Brain
FLAIR MR image.
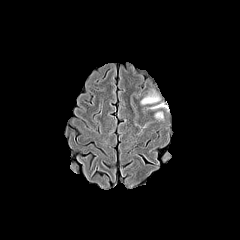
T1-weighted MR image.
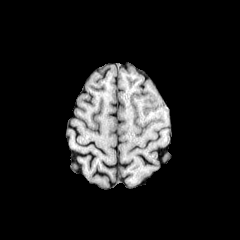
Post-contrast T1-weighted MRI.
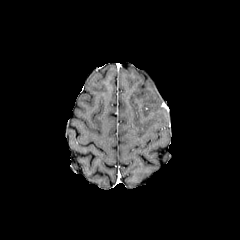
T2-weighted MR image.
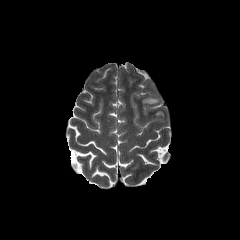
{"edema": ["142:97:158:103"]}